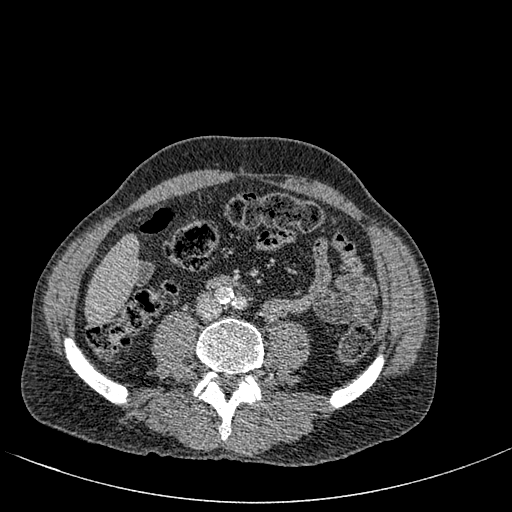

CT slice; Liver
The liver lies within (left=85, top=234, right=137, bottom=322).